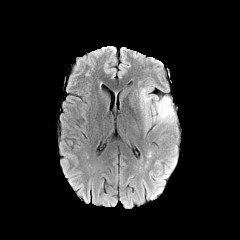
FLAIR MR.
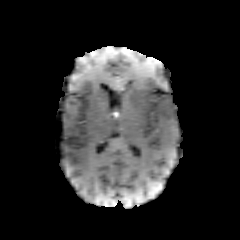
T1-weighted MR.
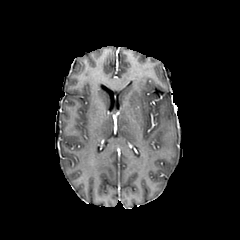
Post-contrast T1-weighted magnetic resonance of the same slice.
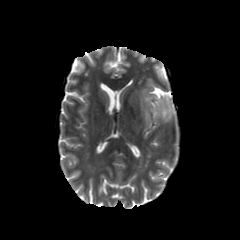
T2-weighted MR.
Brain
edema:
  - l=139, t=84, r=178, b=142